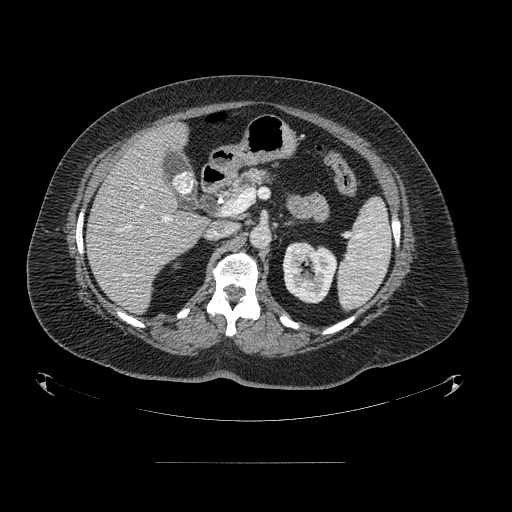 CT slice
{"pancreas": ["<bbox>221, 169, 272, 197</bbox>"]}